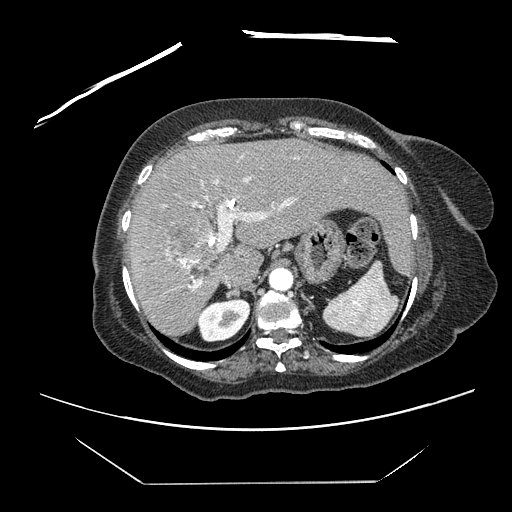

Liver, CT scan slice
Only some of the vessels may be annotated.
{
  "liver_tumor": [
    "rect(168, 217, 217, 265)"
  ],
  "hepatic_vessel": [
    "rect(277, 198, 295, 209)",
    "rect(192, 201, 202, 207)",
    "rect(194, 280, 201, 285)",
    "rect(214, 179, 218, 183)",
    "rect(181, 263, 190, 268)",
    "rect(217, 201, 268, 249)",
    "rect(244, 177, 249, 181)",
    "rect(205, 196, 207, 199)"
  ]
}